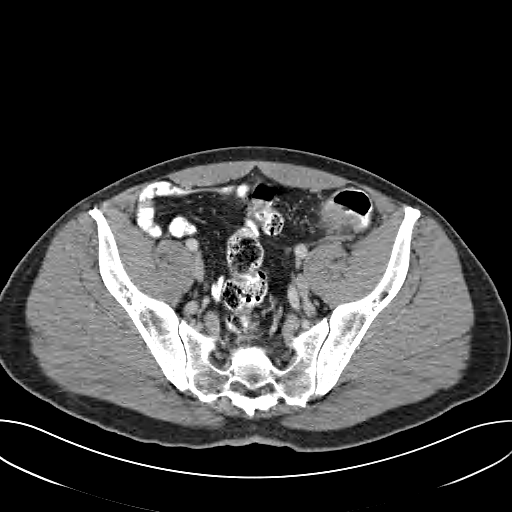

CT scan slice, Image size 512x512
colon_tumor:
  - l=323, t=202, r=365, b=234